CT slice; Liver
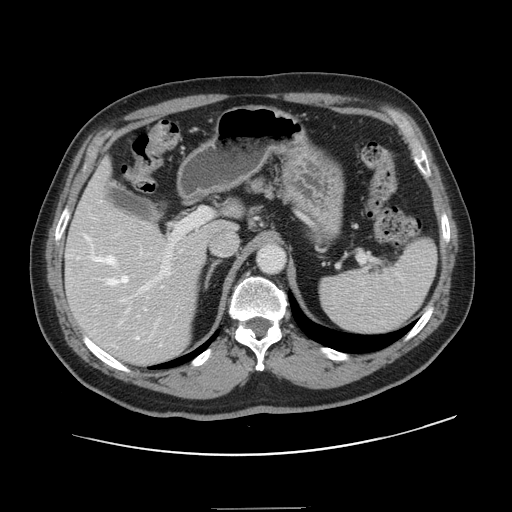

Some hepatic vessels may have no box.
Hepatic vessel — region(93, 256, 115, 264); region(136, 337, 139, 338); region(108, 276, 127, 284); region(142, 266, 170, 290); region(77, 257, 78, 259); region(84, 235, 88, 239); region(120, 300, 124, 301).